CT | Liver

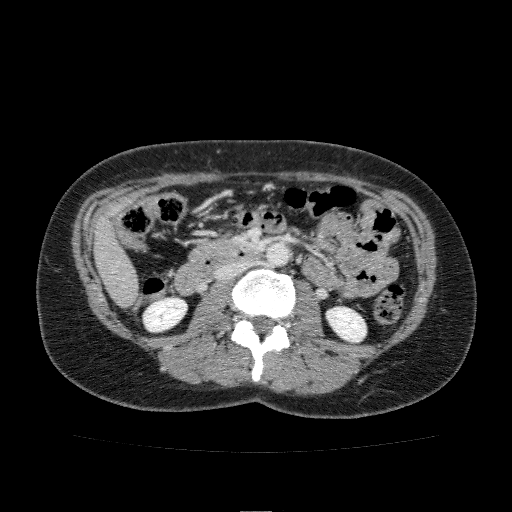
{"liver": ["box=[93, 200, 137, 305]"], "kidney": ["box=[326, 307, 366, 341]", "box=[143, 298, 186, 331]"]}